Computed tomography. 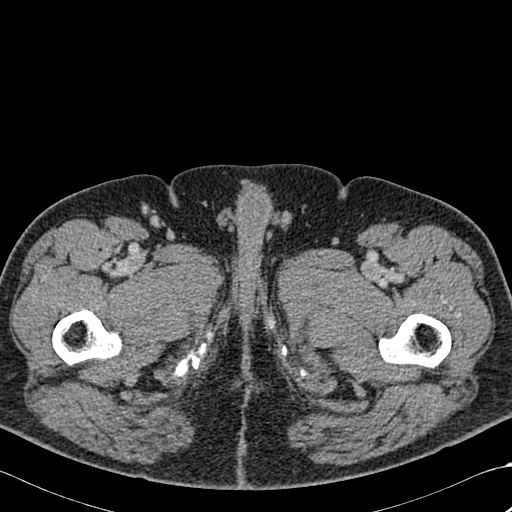
4 bone regions are located at x1=175, y1=352, x2=199, y2=375; x1=197, y1=344, x2=204, y2=354; x1=52, y1=310, x2=120, y2=364; x1=379, y1=313, x2=450, y2=367.